240x240. Field of view 240x240 mm. Brain. Slice 44/155.
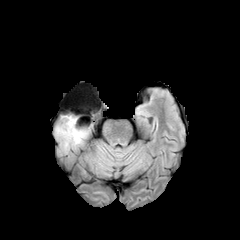
FLAIR MRI.
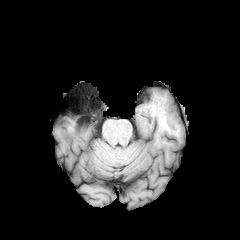
T1-weighted MRI of the same slice.
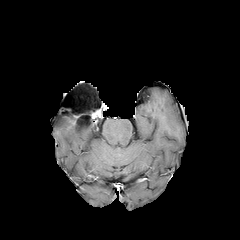
Post-contrast T1-weighted MR.
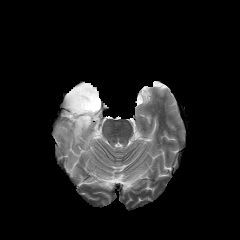
Same slice, T2-weighted MR.
• edema: [56,114,90,154]